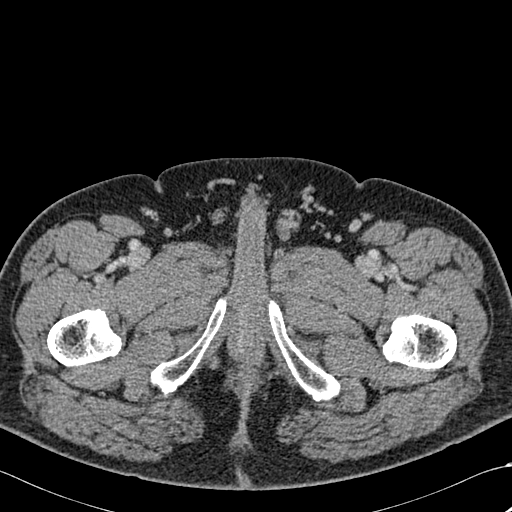 Image size 512x512 | Computed tomography
• bone: [151, 299, 226, 393], [47, 309, 121, 366], [383, 314, 456, 369], [269, 301, 339, 400]